CT. Abdomen. Image size 512x512.

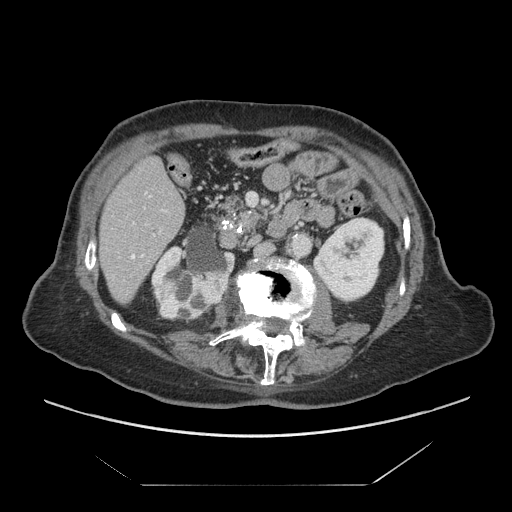
The pancreas is at region(209, 195, 264, 234). The pancreatic tumor is located at region(240, 214, 260, 231).